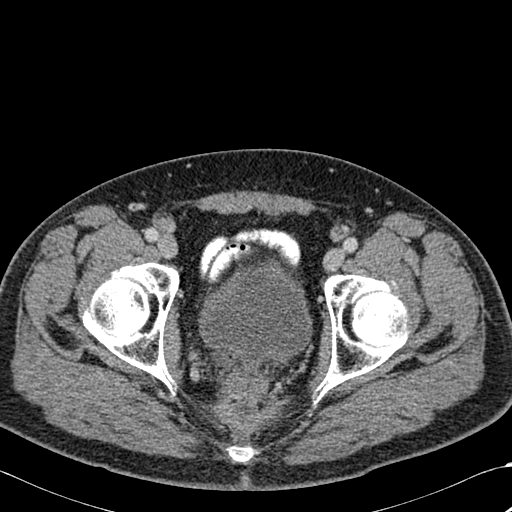

CT slice

{"bone": ["bbox(228, 447, 254, 461)", "bbox(83, 263, 178, 387)", "bbox(319, 275, 408, 394)"]}